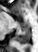 Hippocampus, MRI slice

{
  "posterior_hippocampus": [
    "bbox=[16, 24, 30, 44]"
  ],
  "anterior_hippocampus": [
    "bbox=[25, 23, 28, 23]"
  ]
}